FLAIR MRI.
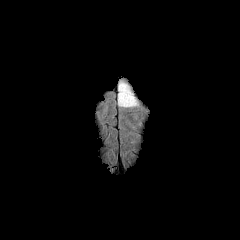
T1-weighted MR image.
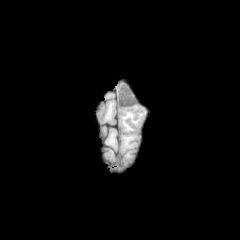
Post-contrast T1-weighted MRI.
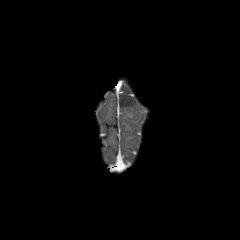
T2-weighted MRI.
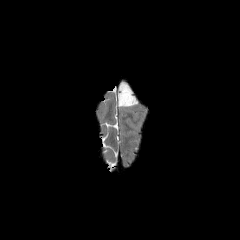
240x240.
edema:
  - l=120, t=85, r=138, b=107